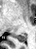
Hippocampus. MR. Posterior hippocampus: <bbox>12, 34, 26, 42</bbox>.